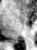
Medial temporal lobe, MR image, Image size 37x50
posterior hippocampus: 13, 43, 16, 43